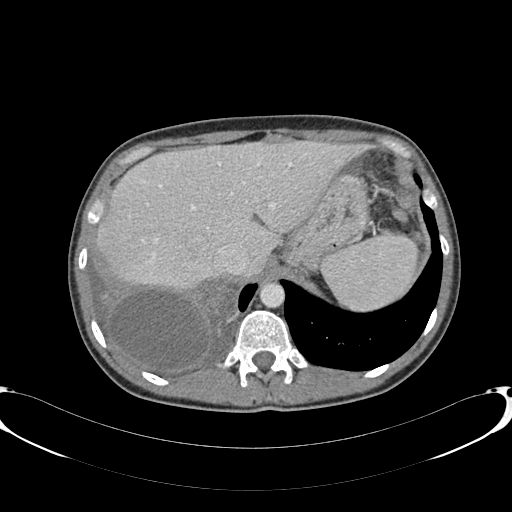 CT slice, Liver, Image size 512x512

The liver lies within (x1=97, y1=141, x2=374, y2=288).